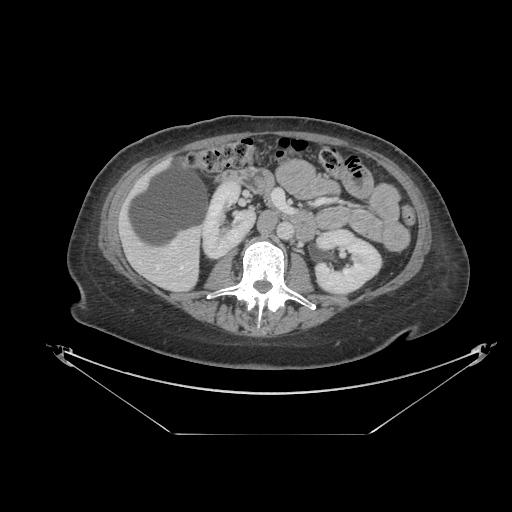

512x512 px; CT image
Findings:
- pancreas: region(265, 193, 273, 205)